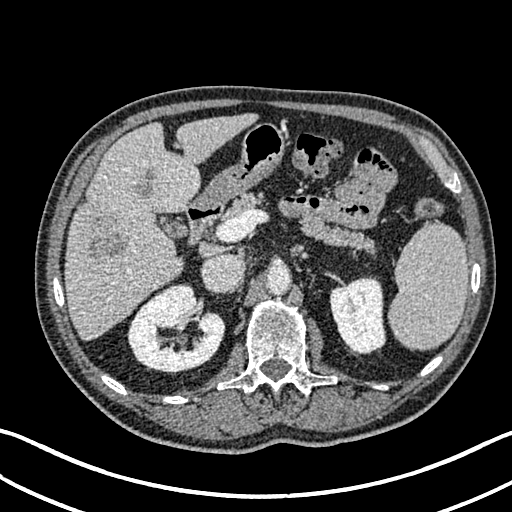 CT scan slice | 512x512 px
2 liver lesion regions are located at [x1=90, y1=215, x2=130, y2=256], [x1=131, y1=167, x2=155, y2=198]. 2 kidney regions appear at [x1=331, y1=279, x2=384, y2=352], [x1=129, y1=286, x2=224, y2=371]. The liver is located at [x1=65, y1=114, x2=256, y2=338].